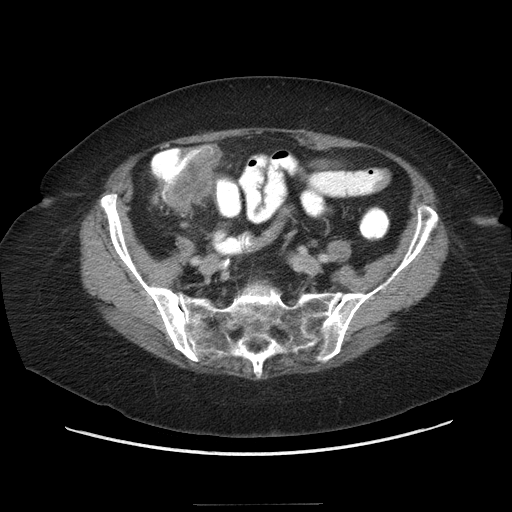
CT scan slice
Colon tumor = x1=165 y1=147 x2=220 y2=212.